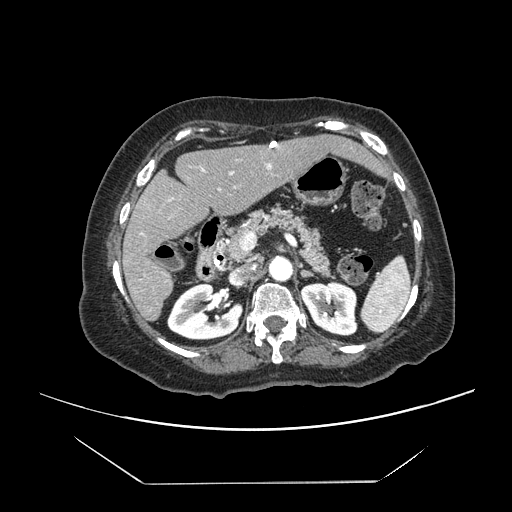

Computed tomography

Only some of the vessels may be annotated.
hepatic vessel: 240,232,254,249; 230,172,232,174